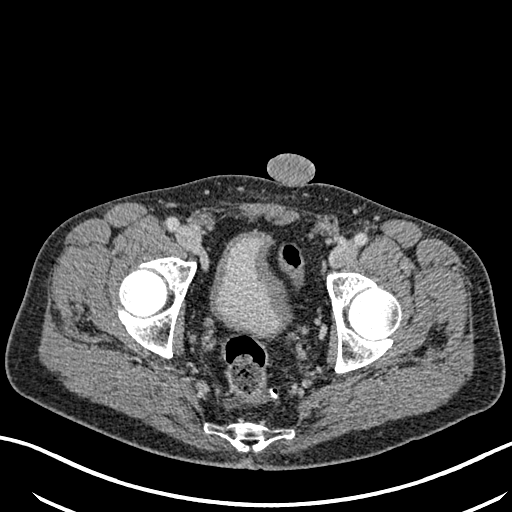
CT slice.

<segmentation>
  <urinary_bladder>[215, 235, 282, 334]</urinary_bladder>
</segmentation>